Slice index 372; Computed tomography

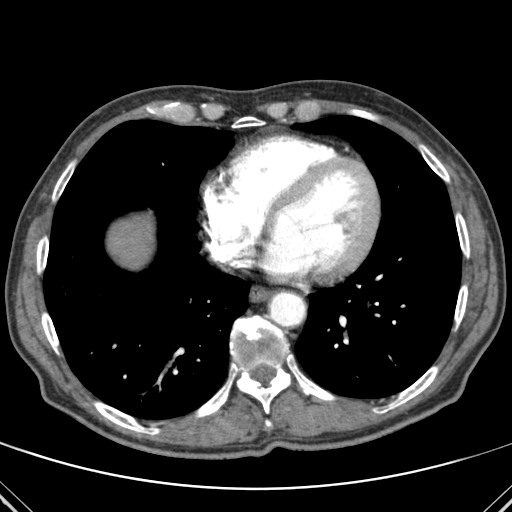

<segmentation>
  <lung>[x1=294, y1=115, x2=461, y2=397], [x1=43, y1=120, x2=249, y2=418]</lung>
  <bone>[x1=146, y1=102, x2=178, y2=113], [x1=456, y1=213, x2=469, y2=256], [x1=420, y1=145, x2=449, y2=181], [x1=381, y1=367, x2=437, y2=412], [x1=42, y1=313, x2=58, y2=352], [x1=196, y1=315, x2=334, y2=417], [x1=52, y1=163, x2=74, y2=200], [x1=455, y1=285, x2=467, y2=325], [x1=232, y1=117, x2=264, y2=127], [x1=37, y1=237, x2=48, y2=272], [x1=349, y1=109, x2=377, y2=119], [x1=94, y1=402, x2=159, y2=434]</bone>
  <liver>[x1=109, y1=219, x2=151, y2=265]</liver>
</segmentation>